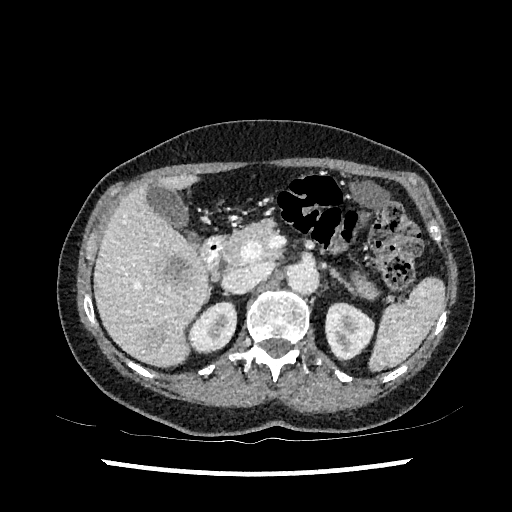 CT scan slice

2 kidney regions appear at bbox=[190, 303, 236, 350]; bbox=[326, 304, 373, 358]. 2 focal liver lesion regions are located at bbox=[147, 324, 167, 352]; bbox=[163, 257, 193, 290]. 2 liver regions are located at bbox=[94, 184, 206, 365]; bbox=[159, 175, 195, 188].